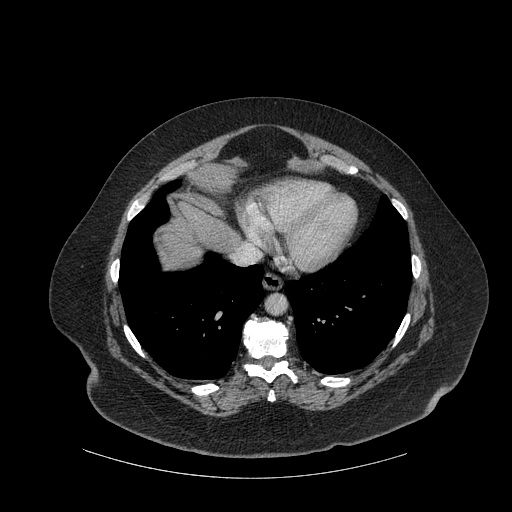 CT image
11 bone regions are bounded by 412, 255, 420, 277; 393, 314, 409, 346; 192, 384, 218, 395; 268, 390, 275, 401; 244, 318, 287, 358; 127, 201, 143, 220; 110, 259, 119, 281; 393, 199, 407, 218; 244, 361, 296, 382; 124, 325, 143, 356; 321, 377, 349, 387. 2 lung regions appear at 119, 180, 263, 378; 285, 195, 411, 374. The liver is at 160, 203, 239, 269.